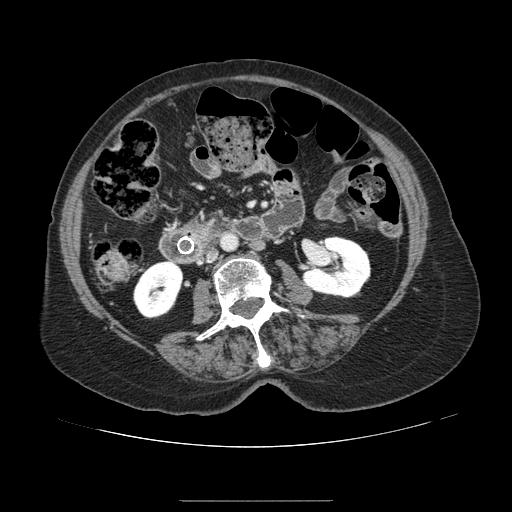

CT slice. The pancreatic tumor is located at (195,228,209,247). The pancreas is located at (183,218,219,254).